Slice 127 of 155; Image width 240 mm
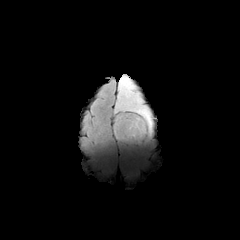
FLAIR magnetic resonance.
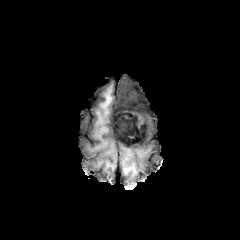
T1-weighted MR.
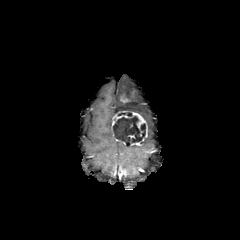
Same slice, post-contrast T1-weighted MR.
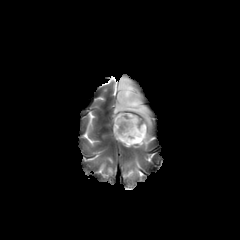
T2-weighted MRI.
{
  "enhancing_tumor": [
    "x1=132 y1=112 x2=147 y2=137",
    "x1=111 y1=111 x2=131 y2=131"
  ],
  "edema": [
    "x1=117 y1=75 x2=151 y2=130"
  ],
  "non-enhancing_tumor_core": [
    "x1=112 y1=116 x2=145 y2=145",
    "x1=117 y1=100 x2=136 y2=116"
  ]
}